Image size 320x320; MRI slice; Heart

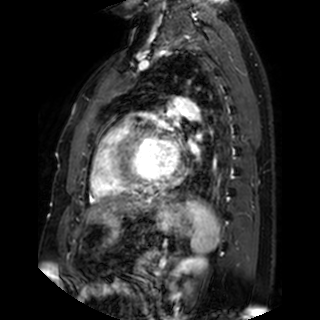 left_atrium:
  - x1=168, y1=110, x2=178, y2=117
  - x1=188, y1=137, x2=196, y2=151